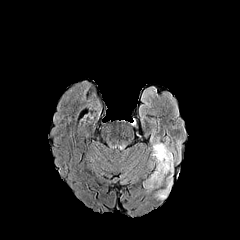
FLAIR magnetic resonance.
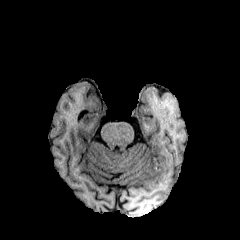
T1-weighted MR image of the same slice.
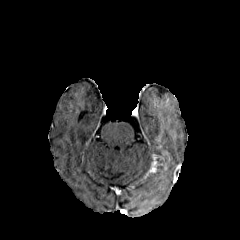
Post-contrast T1-weighted MRI.
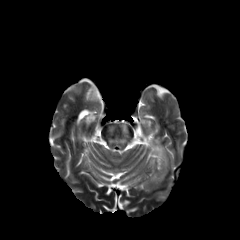
T2-weighted MR image of the same slice.
{
  "enhancing_tumor": [
    "x1=145, y1=147, x2=172, y2=178"
  ],
  "edema": [
    "x1=143, y1=168, x2=167, y2=186",
    "x1=150, y1=135, x2=167, y2=151"
  ]
}